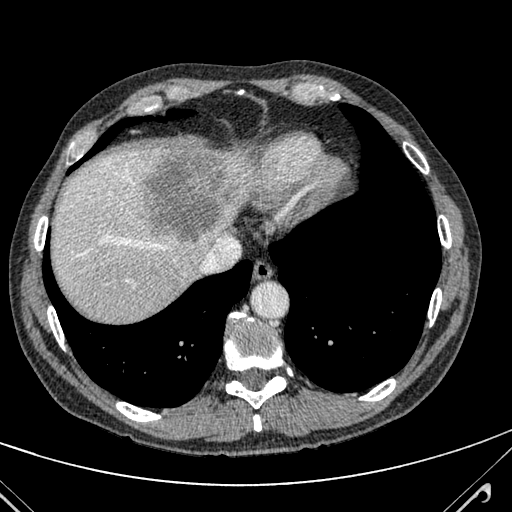
CT scan slice; Image size 512x512

Liver: 52, 148, 249, 320.
Focal liver lesion: 141, 148, 239, 239.